CT | Thorax
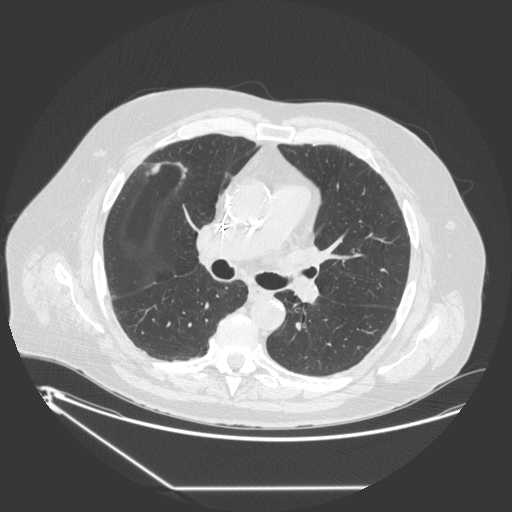

- lung tumor: {"x1": 142, "y1": 161, "x2": 188, "y2": 191}